Computed tomography. Slice 85/127.

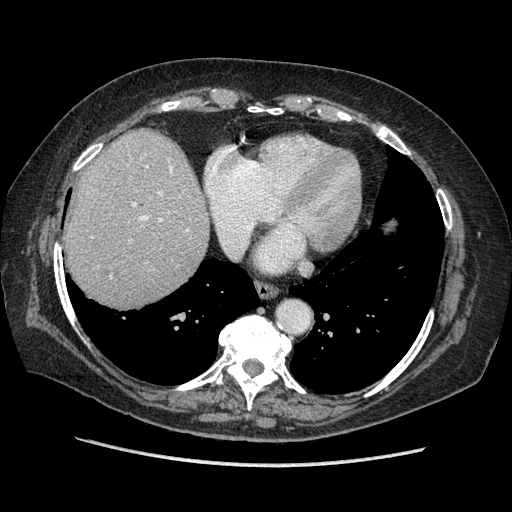
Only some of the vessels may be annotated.
Findings:
* hepatic vessel: x1=140 y1=216 x2=146 y2=219, x1=132 y1=203 x2=136 y2=205, x1=158 y1=218 x2=160 y2=220